Slice 41/155, 240x240
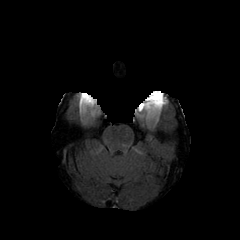
FLAIR MR image.
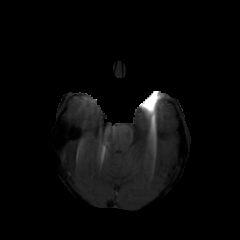
Same slice, T1-weighted MR.
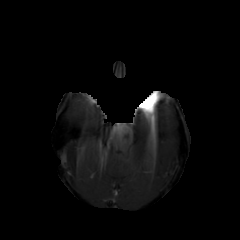
Same slice, post-contrast T1-weighted MR.
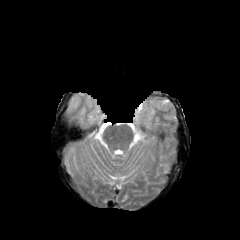
T2-weighted MR.
enhancing tumor: 135, 102, 155, 117 | non-enhancing tumor core: 141, 97, 157, 109; 156, 98, 167, 105; 135, 110, 157, 125